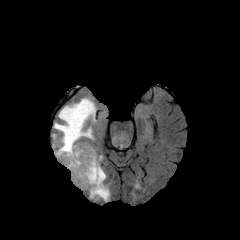
FLAIR magnetic resonance.
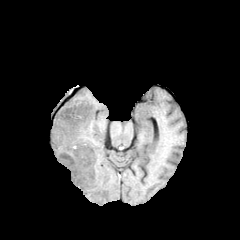
T1-weighted magnetic resonance.
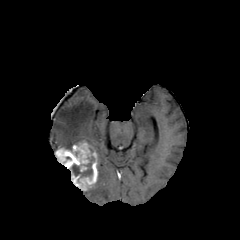
Post-contrast T1-weighted MR.
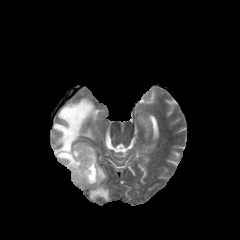
T2-weighted magnetic resonance of the same slice.
Head
non-enhancing tumor core: {"x1": 72, "y1": 165, "x2": 80, "y2": 175}, {"x1": 82, "y1": 162, "x2": 92, "y2": 175} | enhancing tumor: {"x1": 55, "y1": 142, "x2": 98, "y2": 190} | edema: {"x1": 88, "y1": 163, "x2": 110, "y2": 200}, {"x1": 52, "y1": 97, "x2": 96, "y2": 148}